FLAIR MRI.
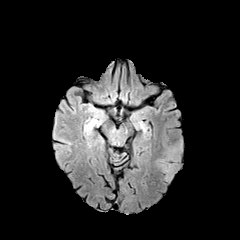
T1-weighted MRI.
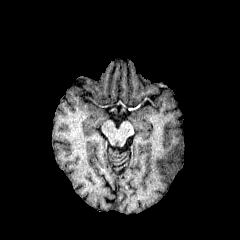
Post-contrast T1-weighted MRI.
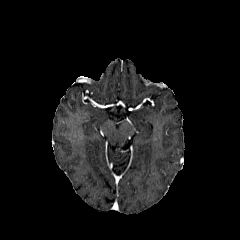
T2-weighted MRI.
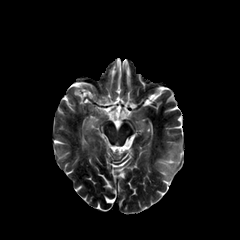
Brain
* edema: (156,139,182,182)